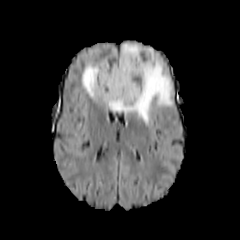
FLAIR MRI.
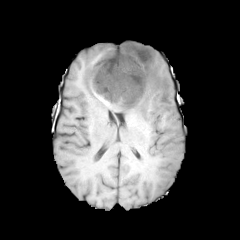
T1-weighted MRI.
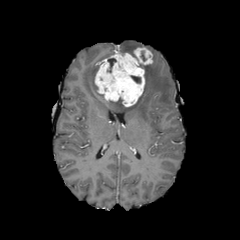
Post-contrast T1-weighted MR image.
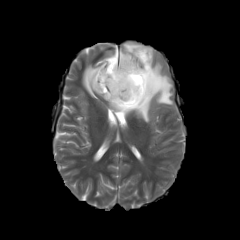
Same slice, T2-weighted MR.
Head
3 non-enhancing tumor core regions appear at 108,58,116,68; 130,75,141,83; 111,98,124,107. The enhancing tumor lies within 94,48,152,106. 2 edema regions are located at 120,43,145,53; 82,47,172,124.